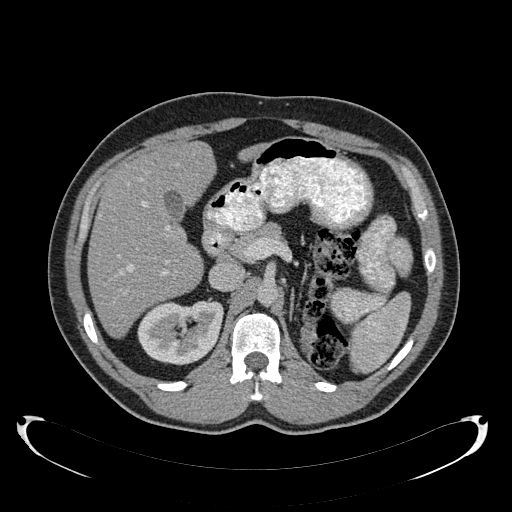
CT.
<segmentation>
  <liver>{"x1": 241, "y1": 145, "x2": 265, "y2": 158}, {"x1": 88, "y1": 143, "x2": 214, "y2": 336}</liver>
  <kidney>{"x1": 138, "y1": 301, "x2": 222, "y2": 364}</kidney>
</segmentation>